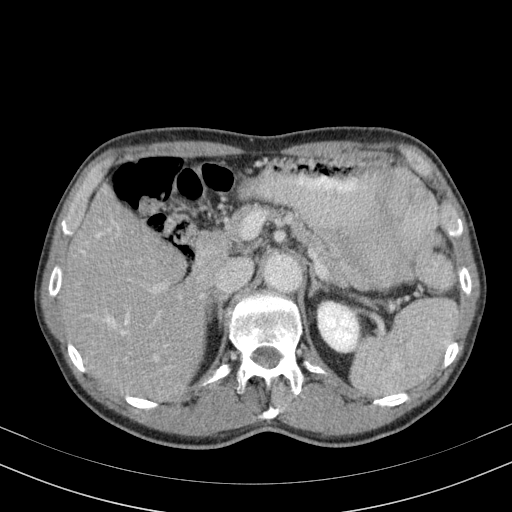

CT image
Kidney: bounding box (318,302,357,351).
Liver: bounding box (61,182,252,402).